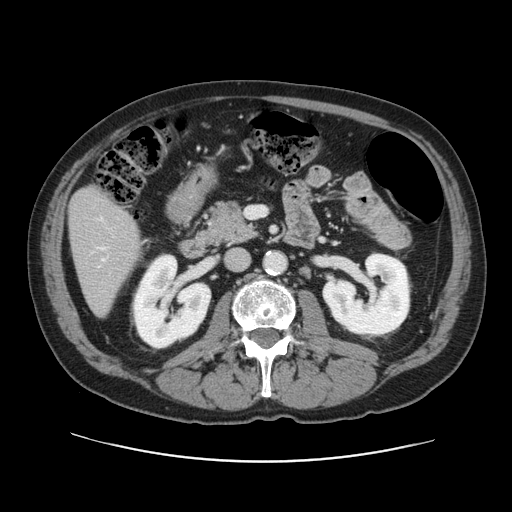
CT | Abdomen | 512x512

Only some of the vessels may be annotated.
Hepatic vessel: bbox=[100, 218, 101, 219]; bbox=[102, 258, 104, 260]; bbox=[99, 247, 104, 249].